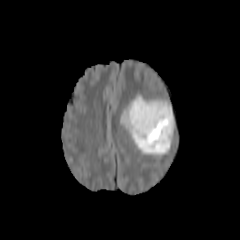
FLAIR MRI.
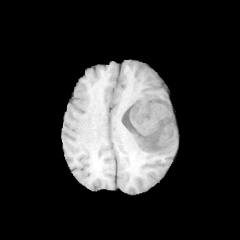
Same slice, T1-weighted MRI.
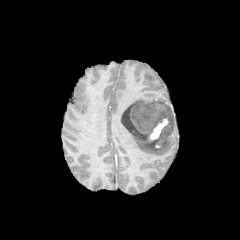
Post-contrast T1-weighted MR.
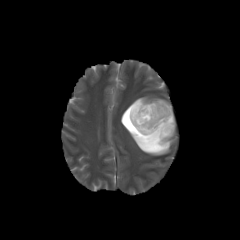
T2-weighted MR.
Brain; Image size 240x240
{
  "edema": [
    "box(119, 117, 171, 155)",
    "box(121, 95, 144, 116)"
  ],
  "non-enhancing_tumor_core": [
    "box(121, 99, 175, 146)"
  ],
  "enhancing_tumor": [
    "box(148, 117, 168, 142)"
  ]
}